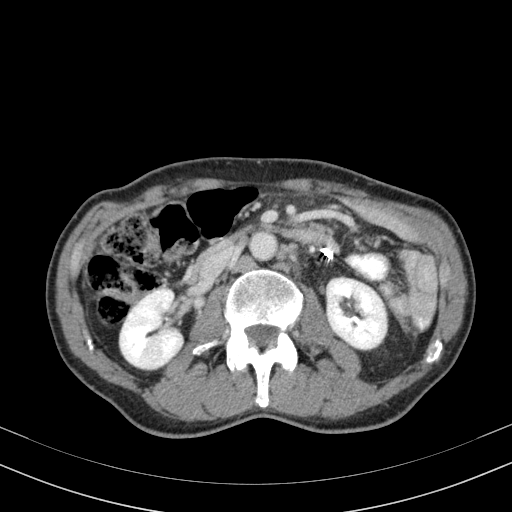
Computed tomography. Abdomen.
2 kidney regions appear at rect(120, 289, 182, 368); rect(327, 278, 386, 348).